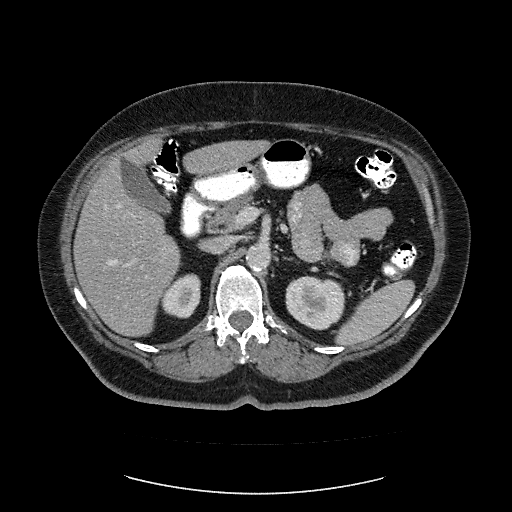
Computed tomography
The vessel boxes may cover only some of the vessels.
Annotated regions:
- hepatic vessel: [x1=230, y1=170, x2=237, y2=172], [x1=117, y1=204, x2=120, y2=206], [x1=222, y1=174, x2=225, y2=174], [x1=127, y1=258, x2=135, y2=264], [x1=117, y1=296, x2=119, y2=297], [x1=109, y1=259, x2=117, y2=264], [x1=105, y1=204, x2=107, y2=208]